240x240 px; Field of view 240x240 mm; Brain
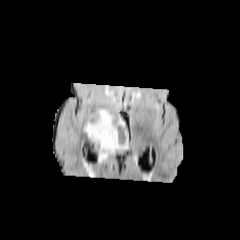
FLAIR MR.
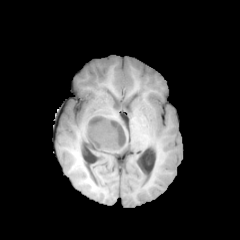
T1-weighted MR image.
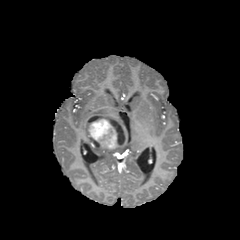
Same slice, post-contrast T1-weighted MR image.
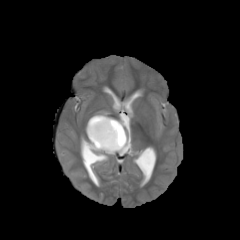
T2-weighted MRI.
Enhancing tumor — 87, 117, 119, 150.
Edema — 104, 144, 128, 155.
Non-enhancing tumor core — 84, 113, 128, 150.